CT slice; Image width 432 mm; 512x512 px; Abdomen 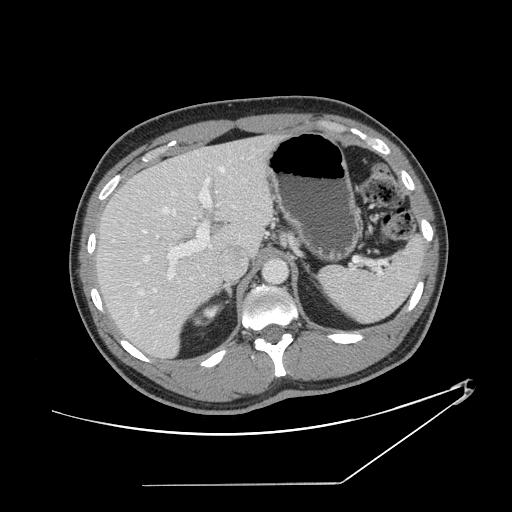 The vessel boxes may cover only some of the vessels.
The largest 15 hepatic vessel regions (of 17) are bounded by l=217, t=204, r=218, b=205; l=217, t=167, r=224, b=172; l=144, t=255, r=149, b=261; l=205, t=177, r=209, b=183; l=135, t=308, r=136, b=314; l=133, t=283, r=137, b=285; l=168, t=222, r=212, b=279; l=199, t=188, r=210, b=206; l=143, t=231, r=146, b=232; l=112, t=239, r=113, b=241; l=172, t=192, r=175, b=195; l=163, t=208, r=174, b=214; l=151, t=310, r=153, b=312; l=233, t=205, r=234, b=207; l=139, t=290, r=143, b=294.